CT. Image width 439 mm.

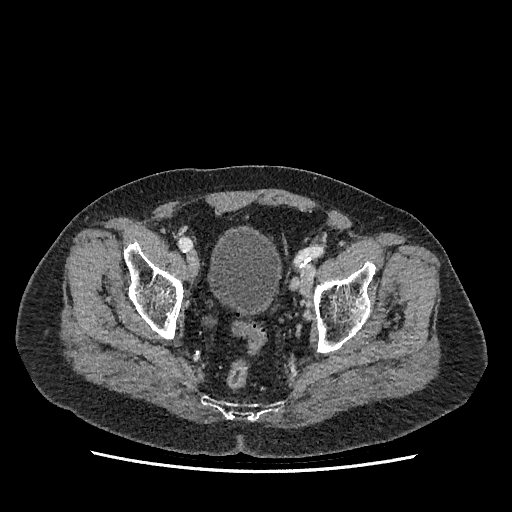

Urinary bladder — 208,231,279,313.